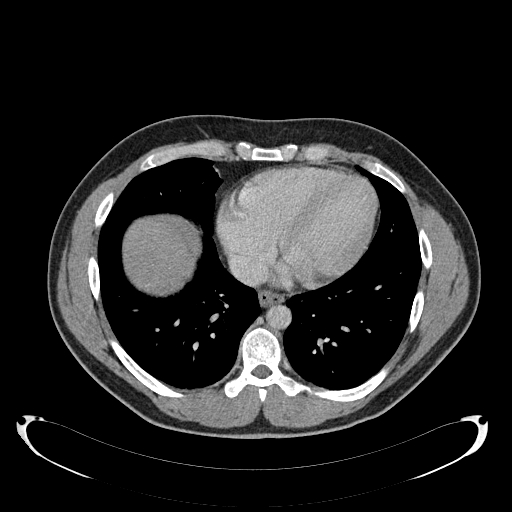 Image size 512x512 | Computed tomography
Annotated regions:
* liver: {"x1": 124, "y1": 217, "x2": 197, "y2": 291}